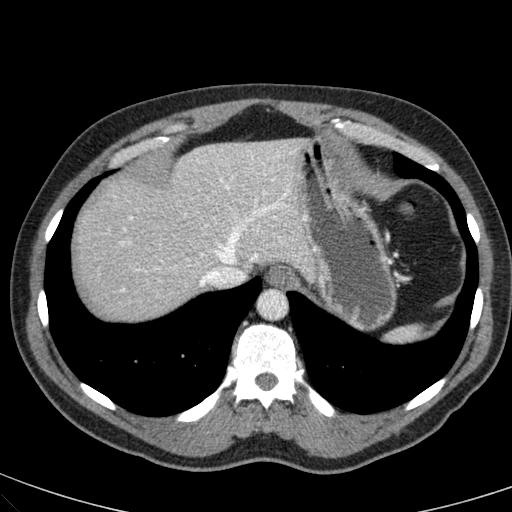
CT scan slice, Abdomen, 512x512 px
liver: (76,139,313,319)